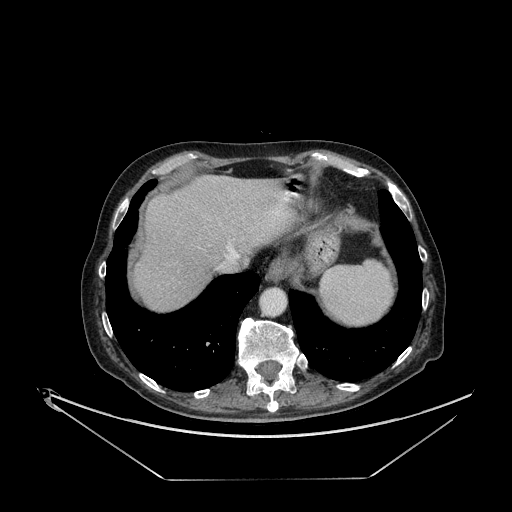 CT image. Annotated regions:
* liver: <box>134,177,291,311</box>